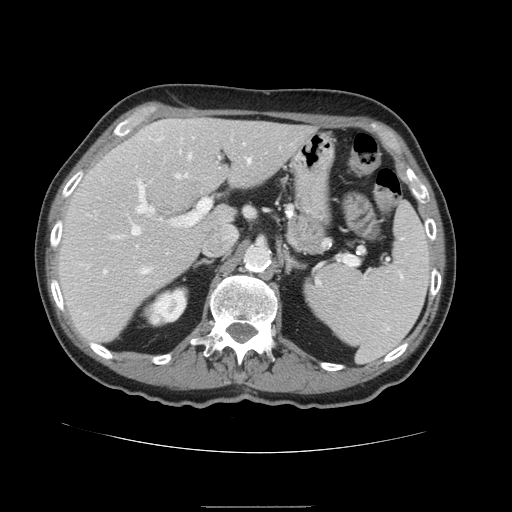
CT image. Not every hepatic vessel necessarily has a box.
Findings:
• hepatic vessel: [115,235,120,236], [140,268,148,273], [175,199,210,226], [216,212,237,246], [137,181,154,212], [205,249,210,254], [104,270,106,272], [176,173,187,177], [132,225,140,234], [247,157,251,162], [189,153,191,157]